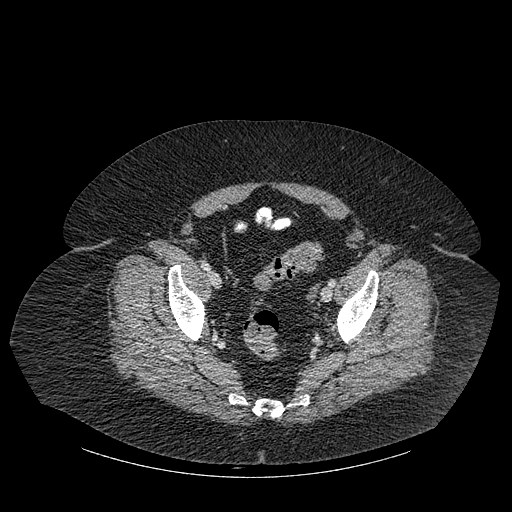 CT scan slice
5 bone regions are located at 252, 399, 284, 417; 337, 270, 378, 342; 168, 265, 204, 340; 229, 394, 247, 404; 288, 394, 309, 406.